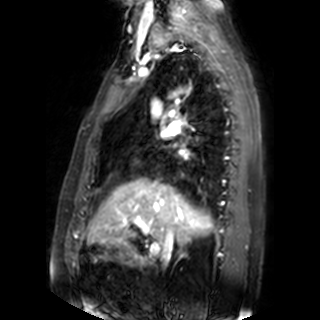 MR image, Heart

left atrium: l=179, t=148, r=186, b=155